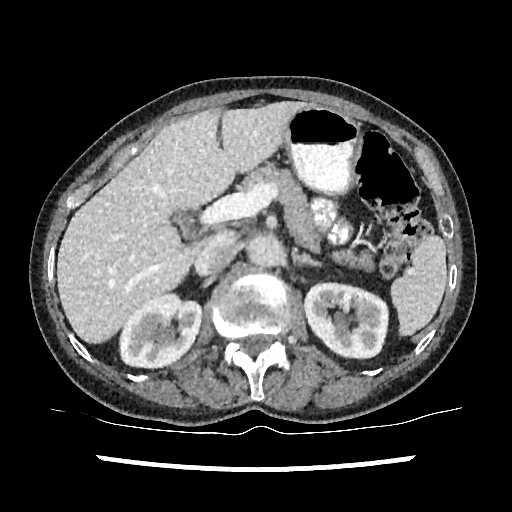
Computed tomography
- kidney: 305,284,387,357; 121,296,200,369
- liver: 58,102,305,343